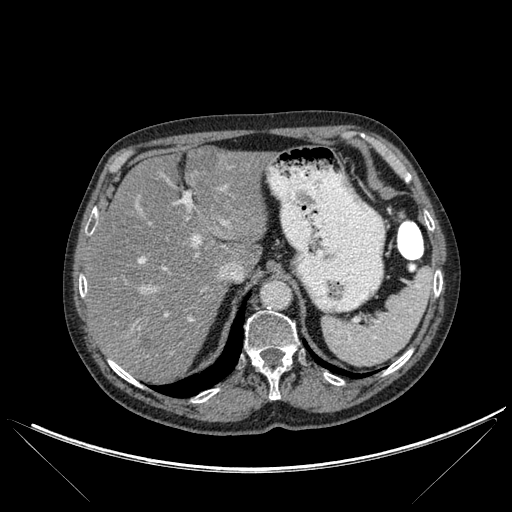

CT | Abdomen
2 lung regions are located at box(151, 295, 248, 397); box(306, 344, 369, 378). 2 liver lesion regions appear at box(141, 334, 150, 348); box(188, 147, 218, 171). The liver appears at box(87, 146, 266, 383). 9 bone regions are located at box(245, 311, 298, 399); box(108, 360, 141, 386); box(424, 211, 434, 230); box(79, 275, 86, 296); box(193, 388, 218, 402); box(404, 172, 410, 181); box(433, 270, 442, 295); box(384, 350, 412, 374); box(324, 373, 343, 385).